Computed tomography | Field of view 380 mm wide, 2.50 mm slice spacing
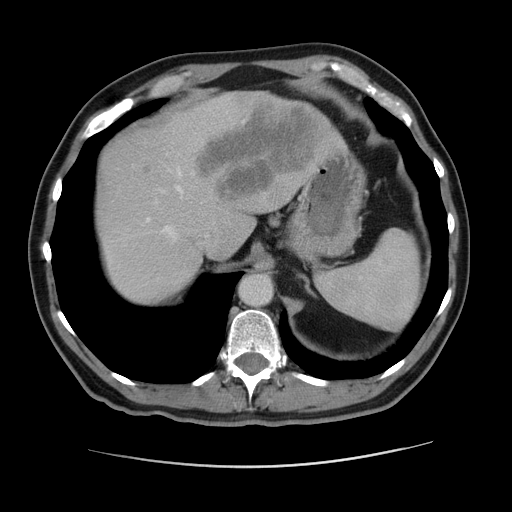

Liver — [x1=94, y1=93, x2=328, y2=303].
Liver lesion — [x1=196, y1=101, x2=325, y2=199], [x1=143, y1=165, x2=153, y2=173].